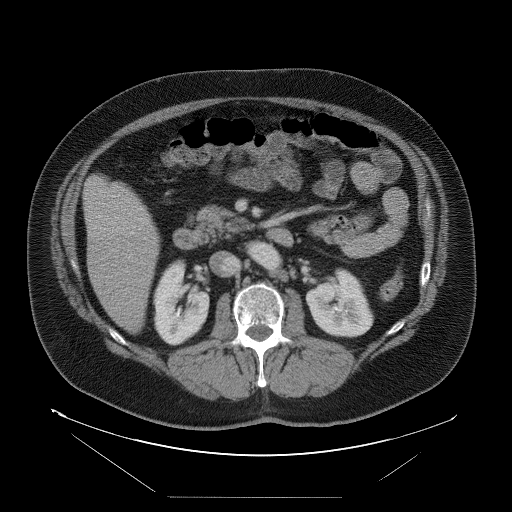 512x512 px. CT slice.

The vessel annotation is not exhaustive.
3 hepatic vessel regions are bounded by left=129, top=255, right=130, bottom=257; left=113, top=249, right=116, bottom=251; left=106, top=217, right=107, bottom=219.